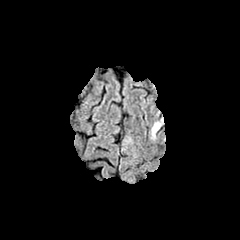
FLAIR MR image.
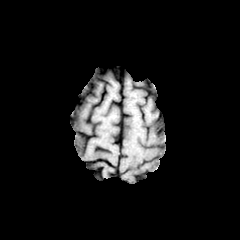
T1-weighted MR image.
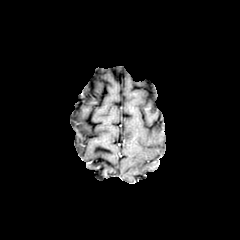
Post-contrast T1-weighted magnetic resonance.
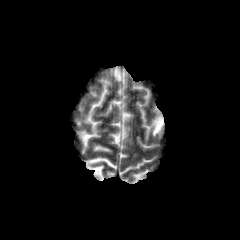
T2-weighted MRI.
Head.
Annotated regions:
- edema: x1=150 y1=118 x2=163 y2=138